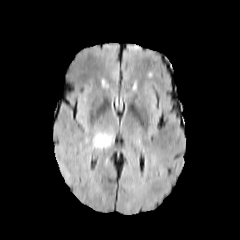
FLAIR MRI.
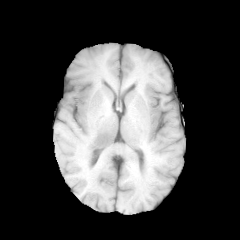
T1-weighted MR image of the same slice.
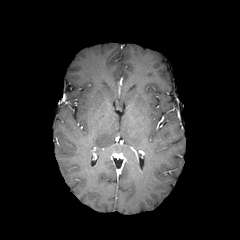
Same slice, post-contrast T1-weighted MRI.
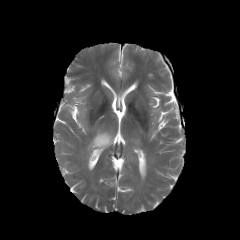
T2-weighted MR image of the same slice.
Brain.
{"edema": ["l=88, t=131, r=111, b=151"]}